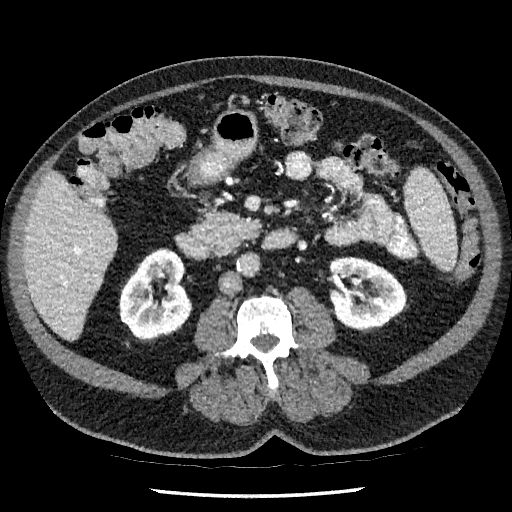 512x512, CT image

2 kidney regions are bounded by [x1=331, y1=258, x2=405, y2=328], [x1=120, y1=250, x2=190, y2=338]. The liver lies within [x1=24, y1=171, x2=116, y2=339].